FLAIR MR image.
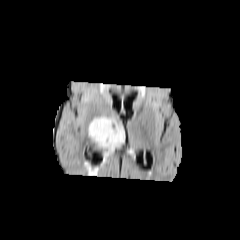
T1-weighted MRI.
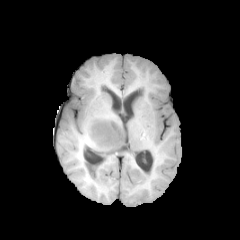
Post-contrast T1-weighted MRI.
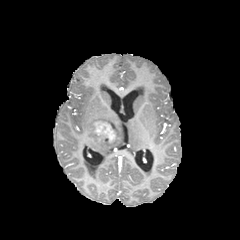
T2-weighted MR.
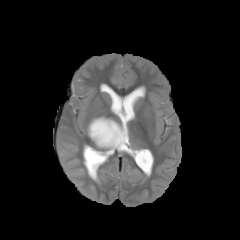
<segmentation>
  <edema><bbox>87, 115, 123, 149</bbox></edema>
  <non-enhancing_tumor_core><bbox>97, 136, 118, 144</bbox>, <bbox>108, 120, 118, 135</bbox></non-enhancing_tumor_core>
  <enhancing_tumor><bbox>92, 120, 116, 142</bbox></enhancing_tumor>
</segmentation>